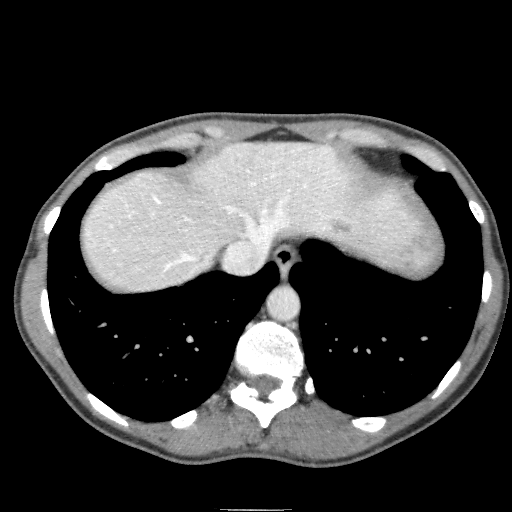

CT
The liver appears at 83, 141, 440, 293. The focal liver lesion is at 332, 220, 348, 232.